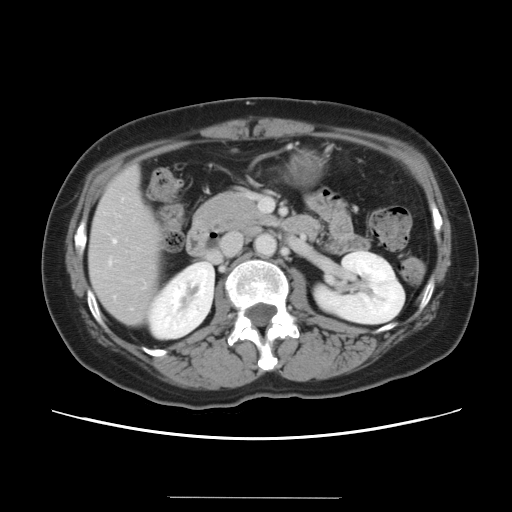
CT, 512x512, Liver
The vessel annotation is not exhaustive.
5 hepatic vessel regions are bounded by (122, 198, 123, 200), (113, 297, 114, 298), (143, 287, 144, 288), (113, 240, 115, 243), (108, 257, 111, 264).